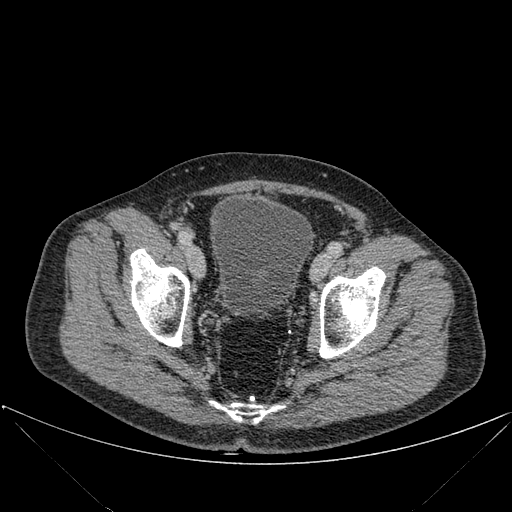

CT slice. Lower abdomen. Image size 512x512. Urinary bladder: bounding box (left=210, top=196, right=314, bottom=315).
Bone: bounding box (left=319, top=267, right=385, bottom=358), (left=130, top=249, right=189, bottom=346), (left=209, top=401, right=284, bottom=424).